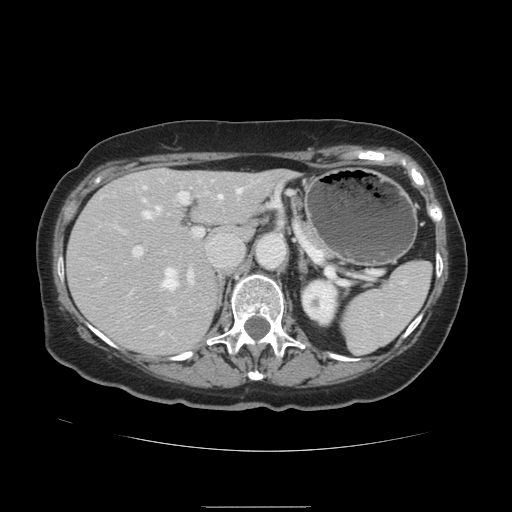 CT slice. Liver. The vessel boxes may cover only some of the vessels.
<segmentation>
  <hepatic_vessel>bbox=[217, 195, 221, 198]; bbox=[192, 228, 201, 236]; bbox=[161, 268, 176, 290]; bbox=[236, 188, 241, 192]; bbox=[116, 227, 120, 229]; bbox=[132, 246, 142, 256]; bbox=[187, 269, 191, 282]; bbox=[175, 192, 189, 203]; bbox=[143, 186, 146, 189]; bbox=[142, 199, 144, 200]; bbox=[153, 207, 159, 211]; bbox=[140, 211, 149, 217]</hepatic_vessel>
</segmentation>